Medial temporal lobe | MR | Slice 9/43 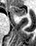

• anterior hippocampus: box(10, 6, 26, 16)